FLAIR MR image.
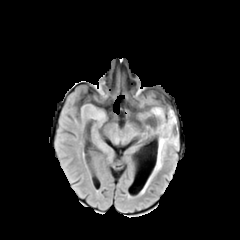
T1-weighted MRI.
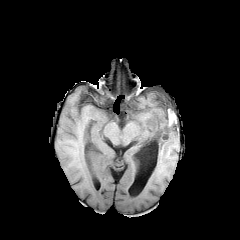
Post-contrast T1-weighted MRI.
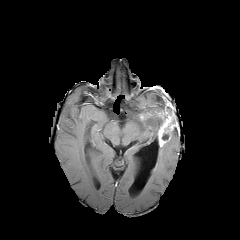
T2-weighted MR image.
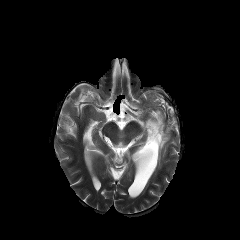
Brain
Enhancing tumor at {"x1": 156, "y1": 116, "x2": 175, "y2": 147}.
Non-enhancing tumor core at {"x1": 150, "y1": 112, "x2": 165, "y2": 139}, {"x1": 162, "y1": 130, "x2": 170, "y2": 142}.
Edema at {"x1": 140, "y1": 130, "x2": 178, "y2": 193}, {"x1": 168, "y1": 108, "x2": 176, "y2": 123}, {"x1": 149, "y1": 107, "x2": 163, "y2": 115}.